Slice 60/155.
FLAIR MR.
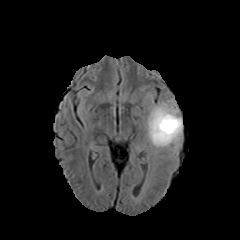
T1-weighted MR.
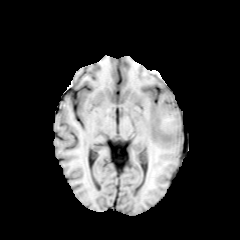
Post-contrast T1-weighted MR.
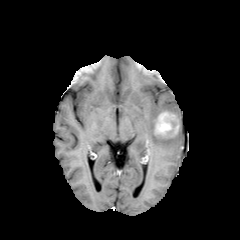
T2-weighted MRI.
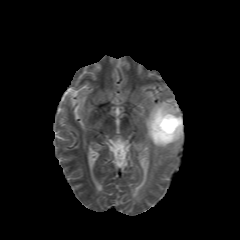
The edema is located at left=140, top=96, right=182, bottom=155. The non-enhancing tumor core is bounded by left=160, top=115, right=179, bottom=133. The enhancing tumor lies within left=162, top=118, right=173, bottom=131.